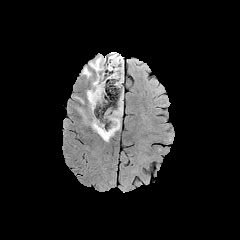
FLAIR MR.
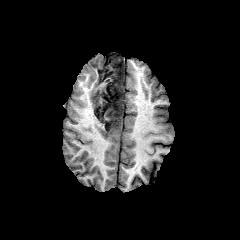
Same slice, T1-weighted MR.
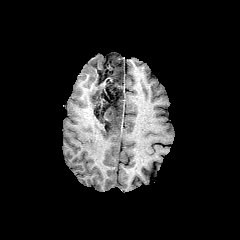
Post-contrast T1-weighted MRI.
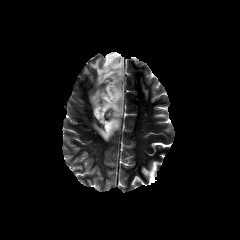
T2-weighted MR image of the same slice.
{
  "non-enhancing_tumor_core": [
    "[98,54,121,97]",
    "[94,108,103,118]",
    "[98,120,117,132]"
  ],
  "edema": [
    "[85,56,106,109]",
    "[92,69,123,141]"
  ]
}